FLAIR MR.
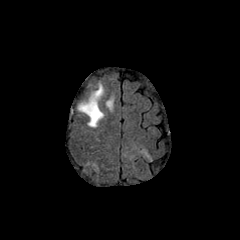
T1-weighted MR.
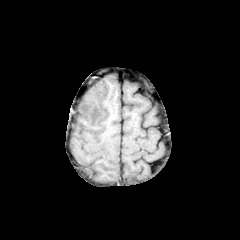
Post-contrast T1-weighted MRI.
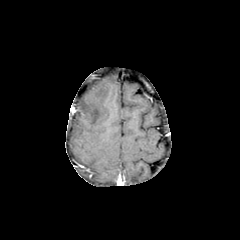
T2-weighted MR image.
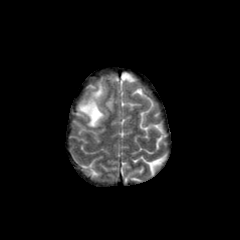
Head; 240x240 px
Edema: box(106, 96, 113, 111); box(78, 83, 104, 127).